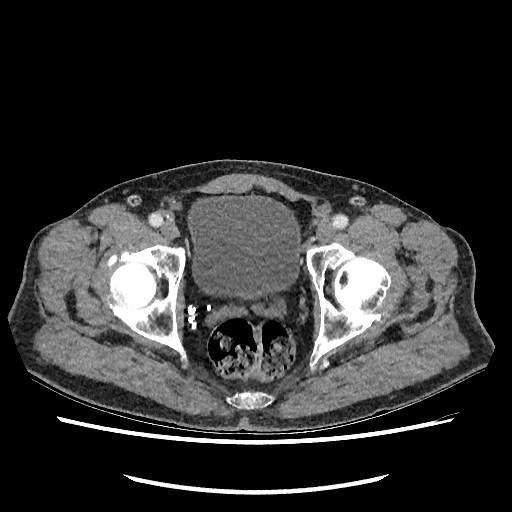 CT scan slice. Pelvis.
Annotated regions:
- urinary bladder: box=[188, 195, 301, 299]